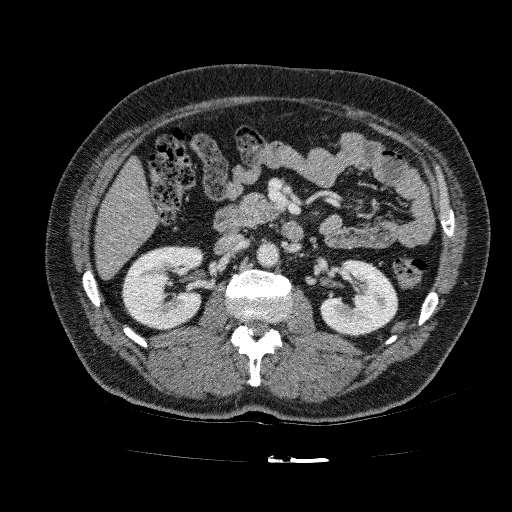
Image size 512x512. CT. Liver. The liver lies within box=[96, 157, 157, 279]. 2 kidney regions are bounded by box=[123, 247, 201, 328]; box=[321, 260, 396, 334].